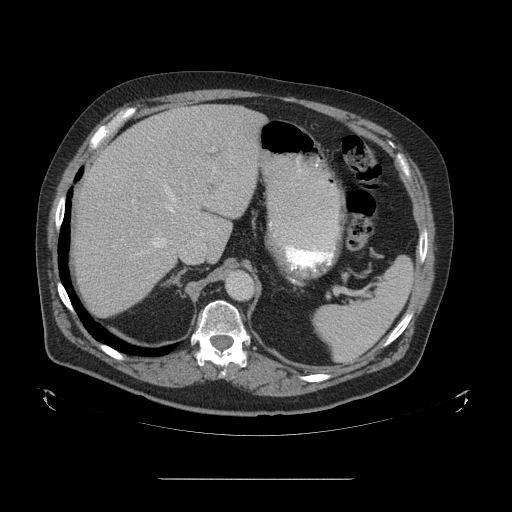
CT
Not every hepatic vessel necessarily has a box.
Hepatic vessel at [230, 155, 232, 162], [136, 141, 139, 142], [209, 174, 213, 181], [182, 183, 186, 190], [181, 215, 185, 218], [131, 199, 134, 203], [230, 172, 232, 173], [134, 232, 172, 256], [220, 187, 223, 189], [178, 218, 213, 263], [146, 168, 183, 213], [193, 161, 197, 162], [134, 206, 136, 211], [209, 147, 216, 151], [212, 164, 213, 168].